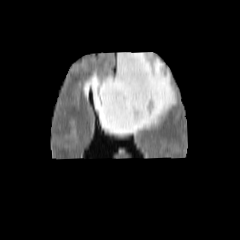
FLAIR MR image.
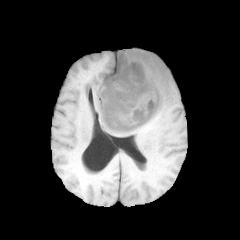
Same slice, T1-weighted magnetic resonance.
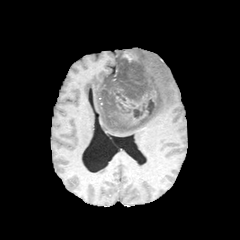
Post-contrast T1-weighted magnetic resonance of the same slice.
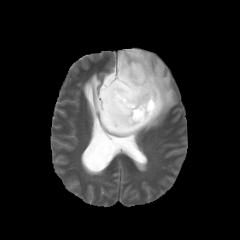
T2-weighted MR image.
Image size 240x240
The non-enhancing tumor core is at [106,49,158,127]. The edema is bounded by [91,48,176,135].